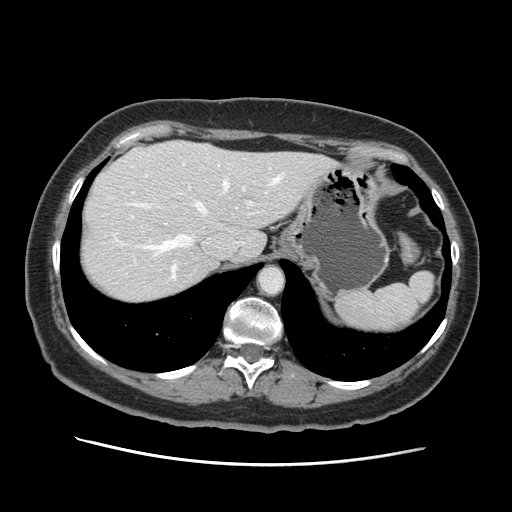

CT image | 512x512 px
The spleen is bounded by left=335, top=271, right=435, bottom=333.